CT slice. Image width 350 mm.
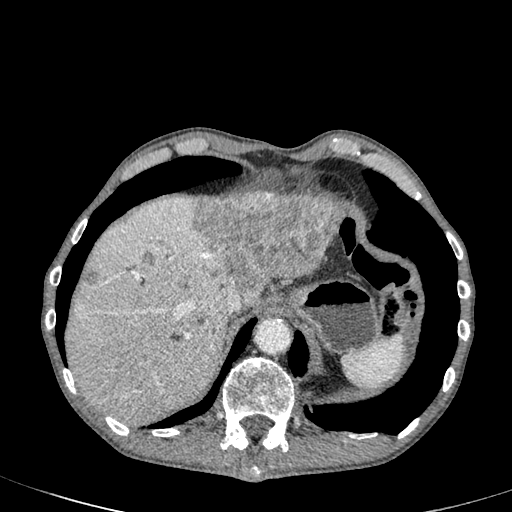

liver: [67,198,239,423], [267,277,301,280] | hepatic lesion: [180,276,188,287], [84,269,97,284], [192,193,343,306], [143,252,153,265]